Abdomen, CT image, Image width 416 mm

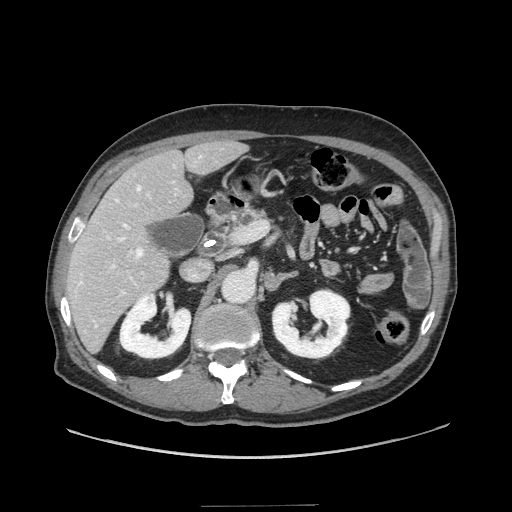

pancreas: x1=237 y1=209 x2=264 y2=230